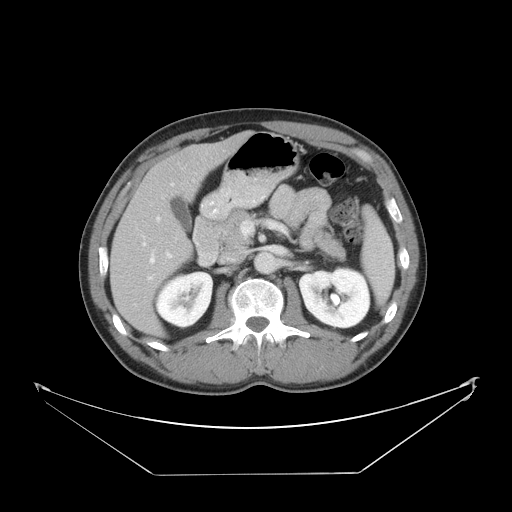
CT scan slice | Liver
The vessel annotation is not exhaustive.
hepatic vessel: <box>142,242,145,246</box>, <box>165,250,171,257</box>, <box>171,183,173,185</box>, <box>181,168,183,169</box>, <box>192,179,195,181</box>, <box>156,216,160,221</box>, <box>149,249,154,263</box>, <box>147,276,152,279</box>